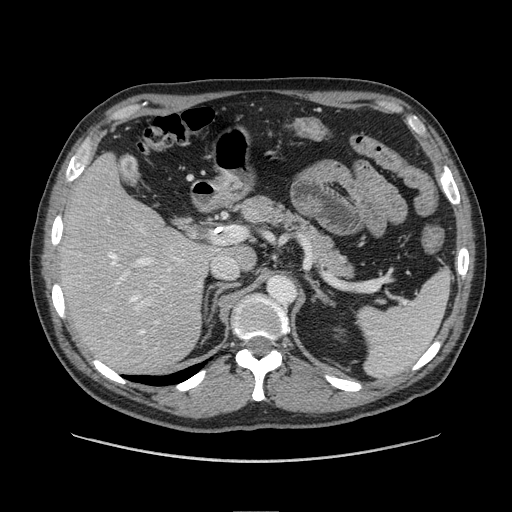 Image size 512x512, CT scan slice
Pancreas = 234, 192, 360, 280.